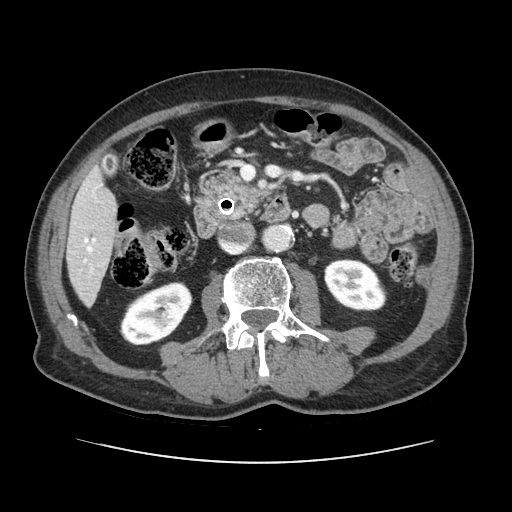 512x512; CT scan slice

Pancreas: l=222, t=179, r=265, b=217.